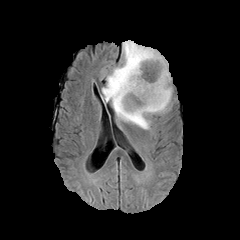
FLAIR magnetic resonance.
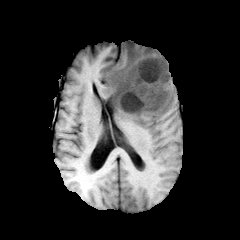
T1-weighted MR image.
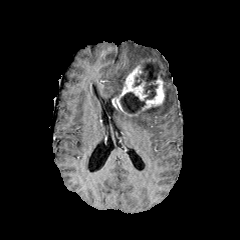
Post-contrast T1-weighted magnetic resonance.
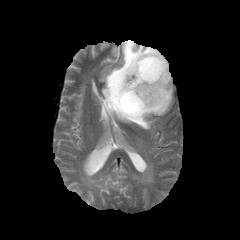
T2-weighted MR image of the same slice.
Enhancing tumor: l=112, t=58, r=166, b=115.
Non-enhancing tumor core: l=134, t=61, r=159, b=86; l=120, t=93, r=145, b=114; l=144, t=85, r=157, b=99.
Edema: l=102, t=40, r=173, b=129.